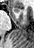

34x48 | Hippocampus | MR
Segmented structures:
- anterior hippocampus: 14:7:19:12